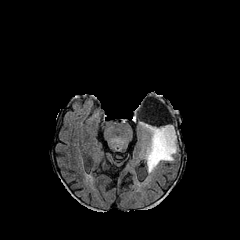
FLAIR MR image.
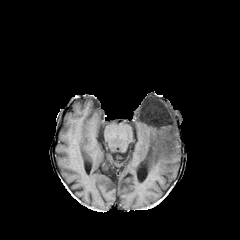
T1-weighted MRI of the same slice.
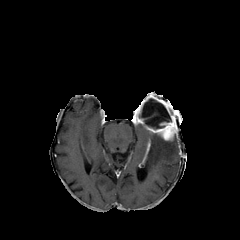
Post-contrast T1-weighted magnetic resonance.
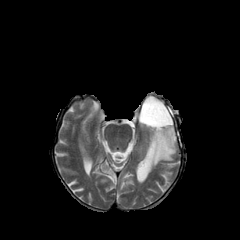
Same slice, T2-weighted magnetic resonance.
Image size 240x240
Non-enhancing tumor core — region(134, 94, 181, 129).
Enhancing tumor — region(133, 109, 177, 140).
Edema — region(140, 128, 178, 173).